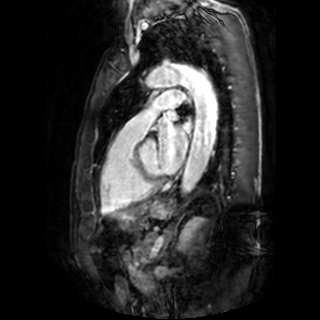
Cardiac, MRI
{"left_atrium": ["[x1=158, y1=118, x2=190, y2=172]", "[x1=167, y1=110, x2=178, y2=120]"]}